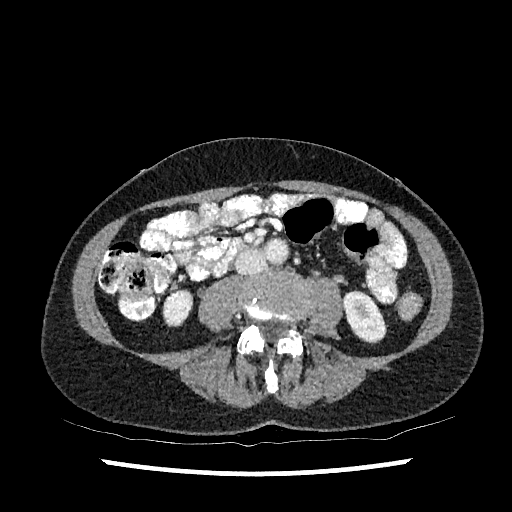

CT slice

Kidney = 164, 291, 191, 324; 344, 292, 384, 341.